Slice 466 of 707, CT scan slice
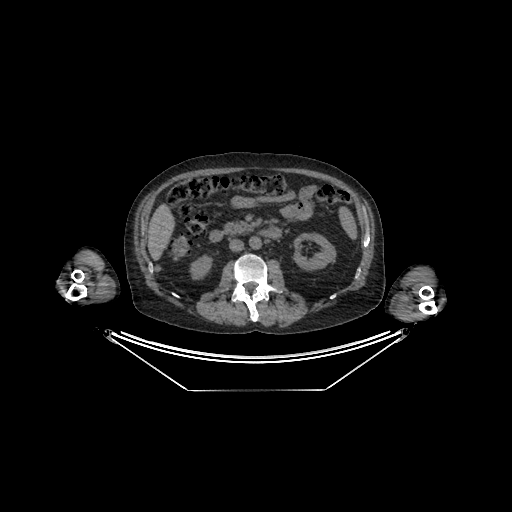 {"liver": ["148 204 174 260"], "kidney": ["189 254 212 279", "293 233 336 270"]}